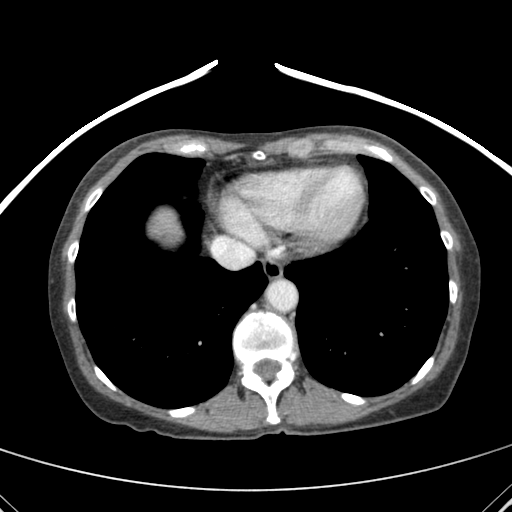 CT slice; 512x512 px

Segmented structures:
• liver: 157, 208, 180, 221